240x240 px. Brain.
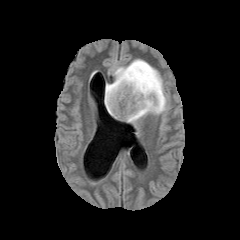
FLAIR MR.
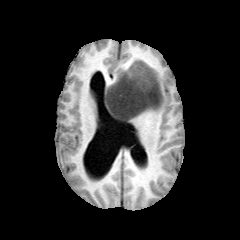
T1-weighted MR image.
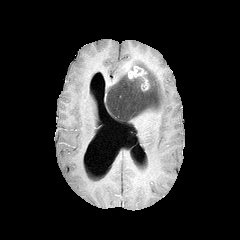
Post-contrast T1-weighted MR.
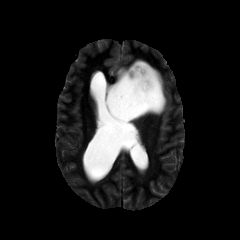
T2-weighted MRI.
edema: region(105, 57, 168, 124) | non-enhancing tumor core: region(106, 63, 162, 122) | enhancing tumor: region(121, 63, 150, 91)